Thorax; Slice index 378; CT slice 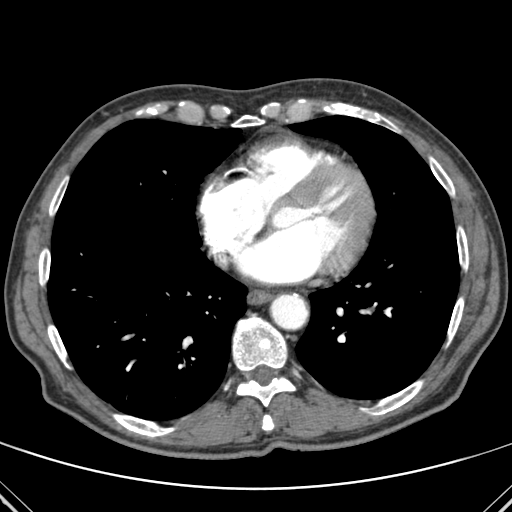
2 lung regions appear at (48,119,247,419), (289,115,459,398). 14 bone regions appear at (113,414,174,436), (430,157,454,196), (48,325,69,367), (262,415,273,430), (141,106,158,114), (457,226,468,269), (49,179,65,215), (233,317,286,371), (448,297,463,342), (363,381,422,415), (236,377,295,406), (38,249,50,284), (232,115,264,127), (323,103,392,124).